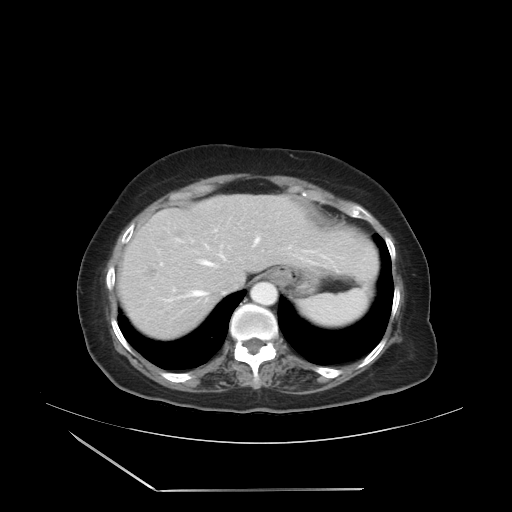
512x512. Computed tomography.

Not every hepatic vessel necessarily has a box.
<segmentation partial="true">
  <hepatic_vessel shown="15" total="17">box(302, 249, 316, 252); box(218, 245, 226, 260); box(319, 254, 332, 263); box(162, 277, 163, 280); box(294, 252, 316, 263); box(214, 229, 216, 231); box(190, 238, 192, 243); box(205, 244, 210, 250); box(194, 251, 198, 253); box(174, 238, 182, 242); box(159, 290, 208, 301); box(196, 259, 218, 267); box(172, 288, 175, 291); box(253, 234, 260, 246); box(287, 245, 291, 248)</hepatic_vessel>
</segmentation>